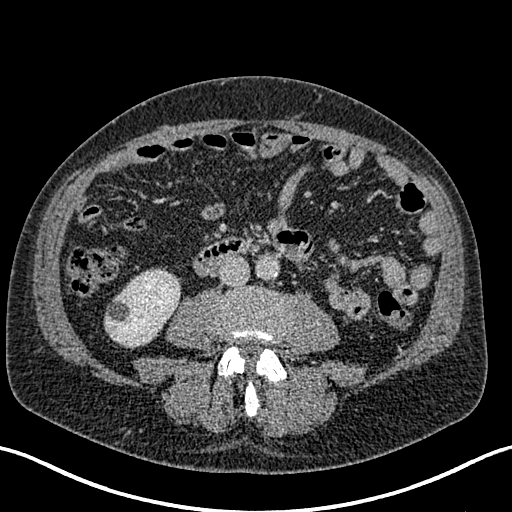 Abdomen. Computed tomography.

<segmentation>
  <kidney>[104,270,179,346]</kidney>
</segmentation>